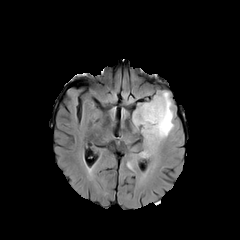
FLAIR MRI.
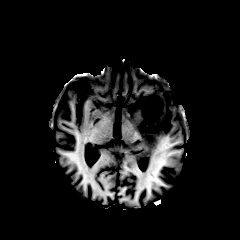
T1-weighted MR image.
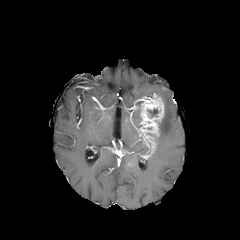
Post-contrast T1-weighted MRI of the same slice.
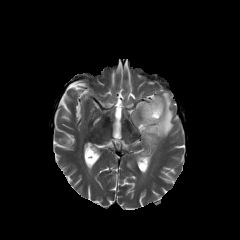
T2-weighted MR.
Head
Edema: bounding box [151,90,175,141], [132,108,140,128].
Enhancing tumor: bounding box [139,95,164,142].